Brain
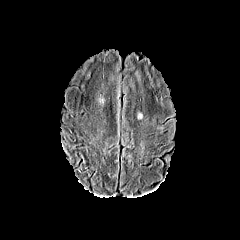
FLAIR MR image.
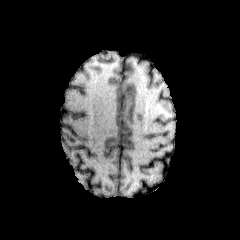
T1-weighted MR image of the same slice.
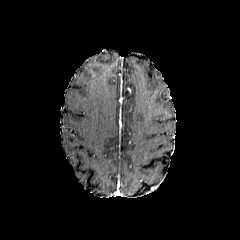
Post-contrast T1-weighted magnetic resonance.
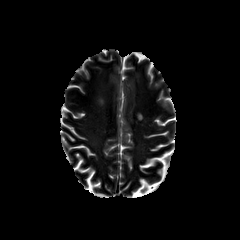
T2-weighted magnetic resonance.
Edema = rect(136, 110, 143, 119).